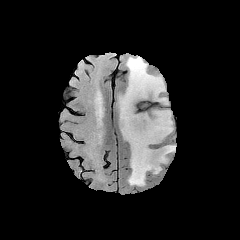
FLAIR magnetic resonance.
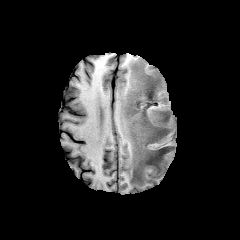
T1-weighted magnetic resonance.
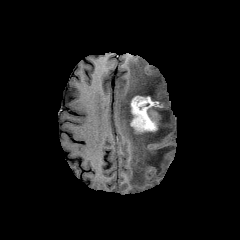
Post-contrast T1-weighted MRI.
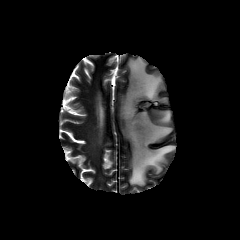
T2-weighted MRI.
240x240
The enhancing tumor is located at (left=130, top=96, right=158, bottom=132). 4 non-enhancing tumor core regions are located at (left=128, top=80, right=156, bottom=125), (left=136, top=100, right=156, bottom=120), (left=144, top=155, right=154, bottom=165), (left=130, top=113, right=166, bottom=139). The edema is bounded by (left=120, top=56, right=175, bottom=185).